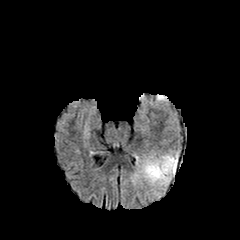
FLAIR magnetic resonance.
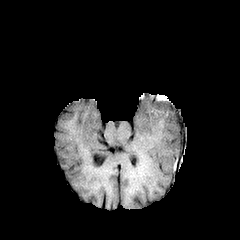
Same slice, T1-weighted MR image.
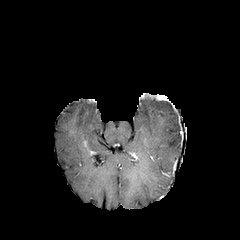
Post-contrast T1-weighted MRI.
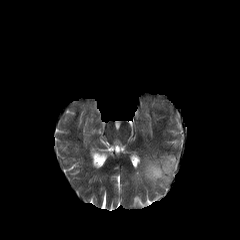
T2-weighted MR image.
Brain.
- edema: box=[144, 154, 177, 185]